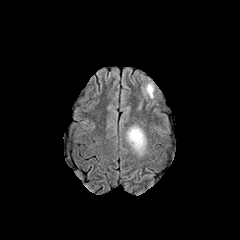
FLAIR magnetic resonance.
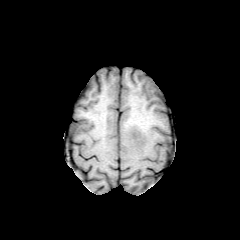
Same slice, T1-weighted MR.
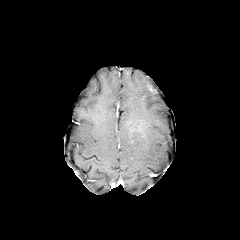
Post-contrast T1-weighted MR image.
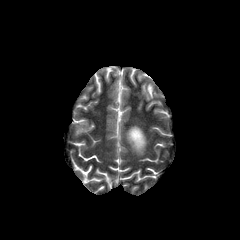
T2-weighted MR of the same slice.
Brain | 240x240
• edema: (126,125,146,154)